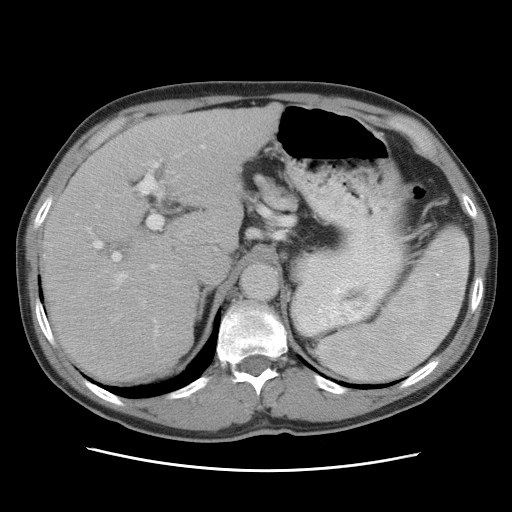
Liver; Computed tomography
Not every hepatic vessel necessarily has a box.
Hepatic vessel = rect(150, 267, 154, 268); rect(117, 315, 120, 318); rect(96, 205, 98, 207); rect(113, 320, 115, 321); rect(140, 178, 155, 193); rect(113, 253, 119, 259); rect(147, 214, 162, 229); rect(144, 157, 162, 168); rect(113, 273, 125, 289); rect(86, 227, 90, 234); rect(153, 320, 158, 336); rect(90, 241, 101, 248); rect(201, 145, 204, 148).